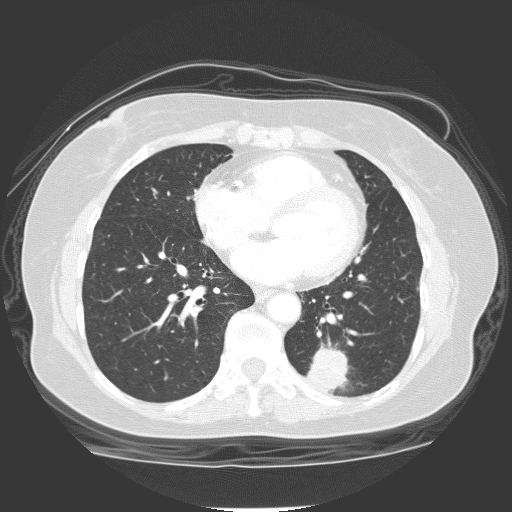 Chest; CT image; 512x512

Findings:
• lung tumor: (308, 349, 346, 392)